Field of view 351x351 mm | CT scan slice 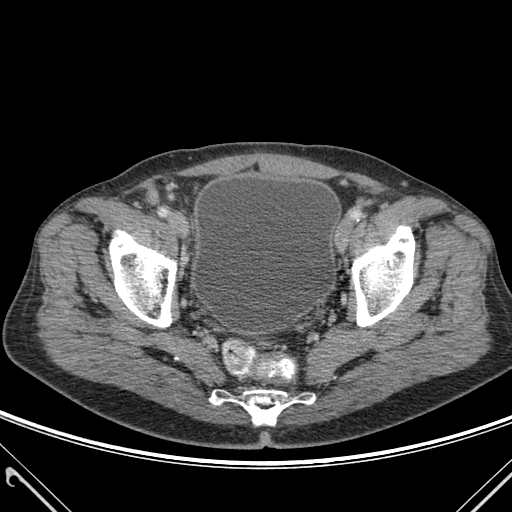

Bone at <bbox>209, 390, 315, 424</bbox>, <bbox>352, 226, 414, 326</bbox>, <bbox>110, 230, 176, 327</bbox>.
Urinary bladder at <bbox>194, 177, 338, 323</bbox>.